FLAIR magnetic resonance.
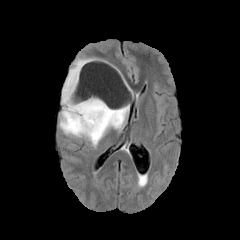
T1-weighted magnetic resonance.
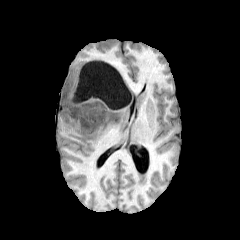
Post-contrast T1-weighted magnetic resonance.
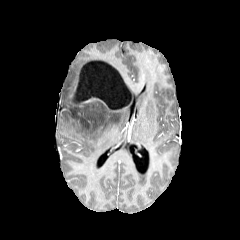
T2-weighted MR image.
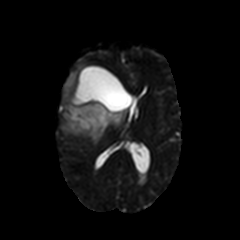
Image size 240x240 | Head
2 non-enhancing tumor core regions are located at box=[70, 106, 98, 129]; box=[74, 72, 127, 118]. The edema is at box=[59, 58, 131, 146].